FLAIR magnetic resonance.
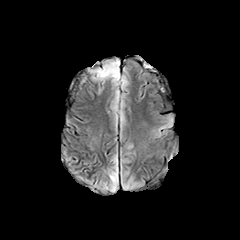
T1-weighted MRI.
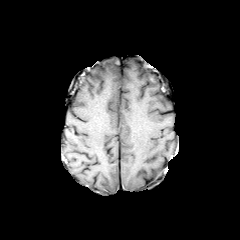
Post-contrast T1-weighted MR image.
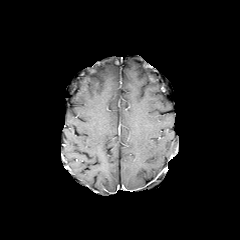
T2-weighted MR image.
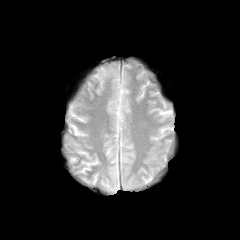
Head
Annotated regions:
• edema: (110, 168, 117, 190)